512x512. CT slice. Abdomen.

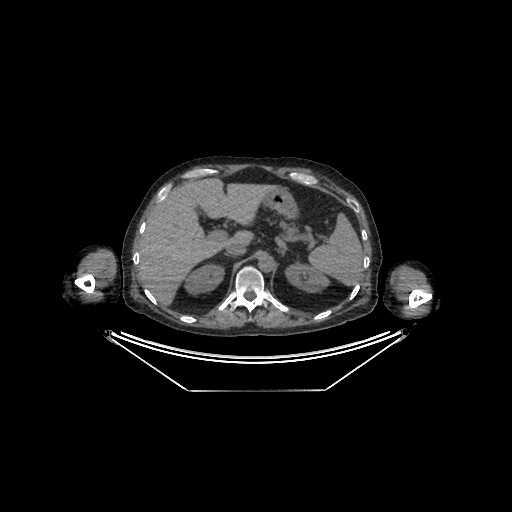 The liver lies within 136 177 279 305. 2 kidney regions are bounded by 284 261 329 292, 184 263 224 294.